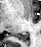

MRI. Medial temporal lobe. 41x47. {
  "posterior_hippocampus": [
    "[15,33,27,40]"
  ]
}